Slice 124 of 230. Image size 512x512. CT slice. Abdomen.

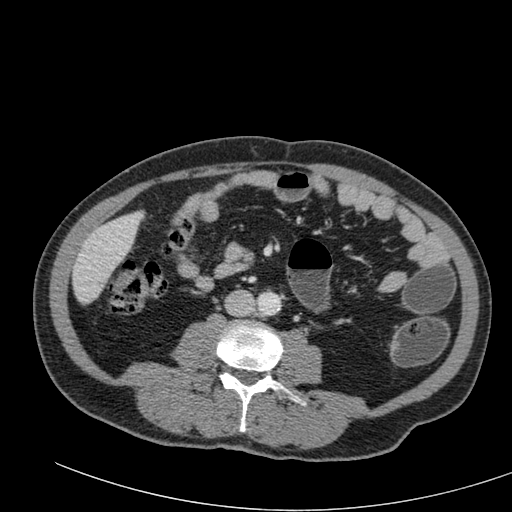 {
  "liver": [
    "73 212 143 302"
  ]
}